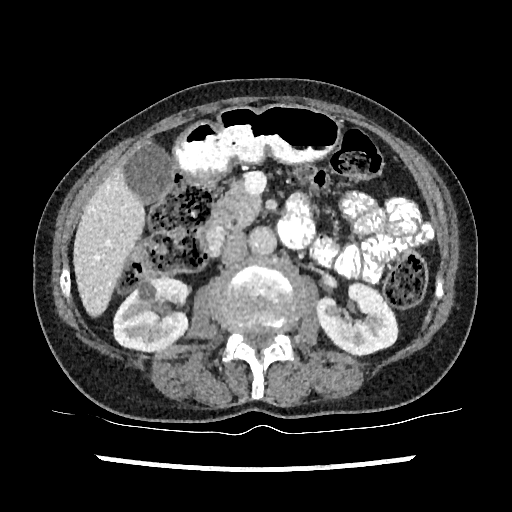 512x512, CT slice

2 kidney regions are bounded by rect(114, 279, 189, 350); rect(317, 284, 396, 353). The liver is bounded by rect(74, 170, 144, 316).